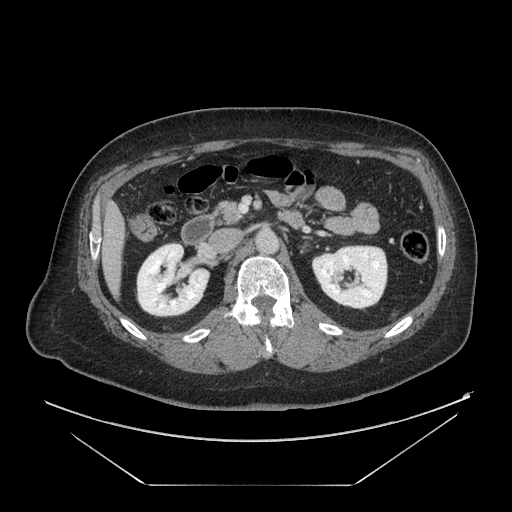
CT scan slice
pancreas:
  - box(219, 202, 240, 223)